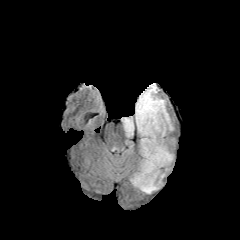
FLAIR MRI.
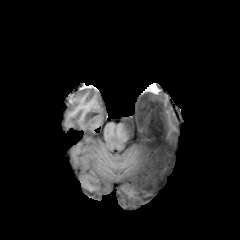
T1-weighted MR.
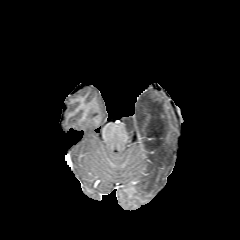
Same slice, post-contrast T1-weighted MRI.
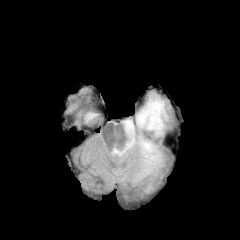
T2-weighted MR image.
Head
Edema — x1=136 y1=180 x2=149 y2=191, x1=126 y1=143 x2=143 y2=181, x1=122 y1=88 x2=172 y2=193.
Non-enhancing tumor core — x1=125 y1=120 x2=131 y2=130, x1=127 y1=99 x2=167 y2=191.